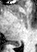 MRI. Image size 37x52. Hippocampus.
Posterior hippocampus: <box>12,42,20,47</box>.